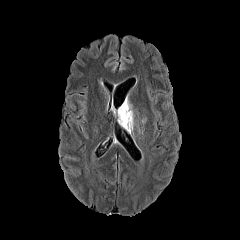
FLAIR MR image.
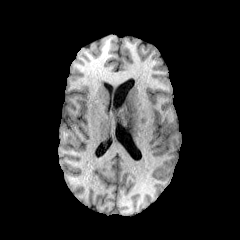
T1-weighted magnetic resonance of the same slice.
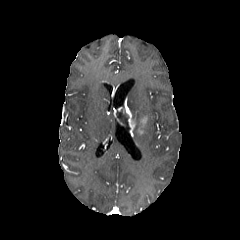
Post-contrast T1-weighted MRI.
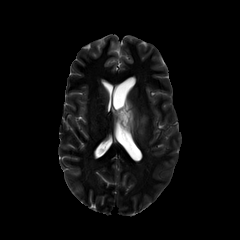
T2-weighted MR image.
240x240 px
<segmentation>
  <enhancing_tumor>113, 97, 135, 134; 140, 117, 147, 128</enhancing_tumor>
  <non-enhancing_tumor_core>116, 105, 130, 131</non-enhancing_tumor_core>
</segmentation>